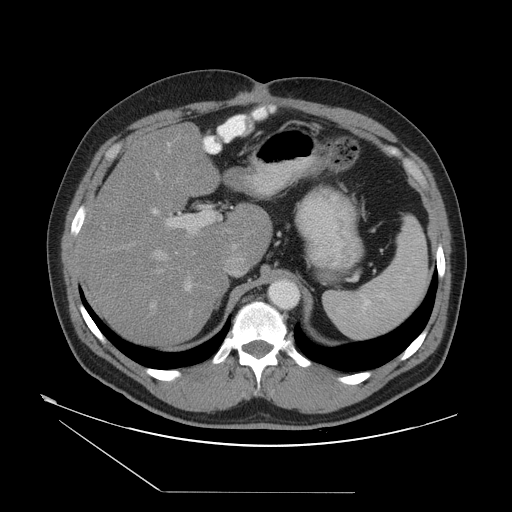 CT scan slice | Image size 512x512

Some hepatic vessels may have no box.
12 hepatic vessel regions appear at <box>187,272,188,273</box>, <box>192,253,194,254</box>, <box>226,231,229,232</box>, <box>152,209,157,214</box>, <box>155,172,158,177</box>, <box>153,251,166,260</box>, <box>184,279,193,291</box>, <box>150,302,155,314</box>, <box>167,143,170,152</box>, <box>164,218,172,227</box>, <box>156,270,162,272</box>, <box>189,311,191,314</box>.